FLAIR MR.
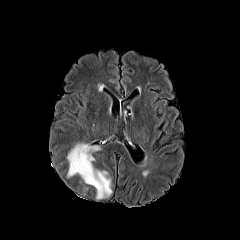
T1-weighted MR.
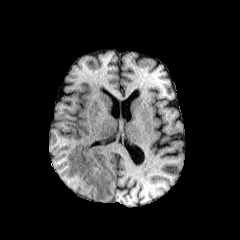
Post-contrast T1-weighted MRI.
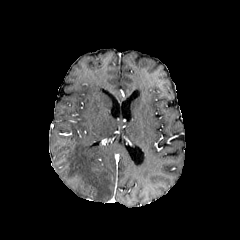
T2-weighted MRI.
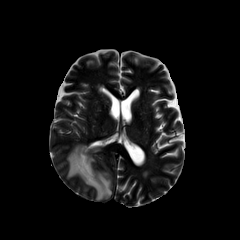
240x240; Head
The edema is bounded by x1=66 y1=144 x2=111 y2=199.